CT scan slice
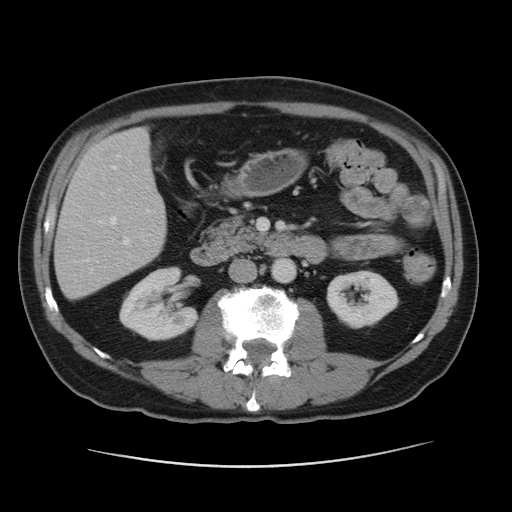 2 kidney regions appear at rect(326, 270, 398, 328); rect(121, 268, 196, 339). The liver is located at rect(54, 134, 163, 295).